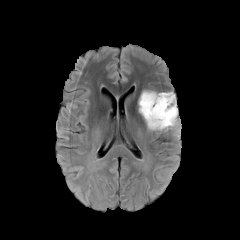
FLAIR MR image.
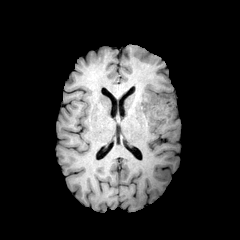
T1-weighted MR of the same slice.
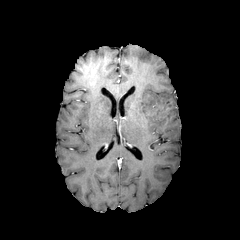
Post-contrast T1-weighted MR.
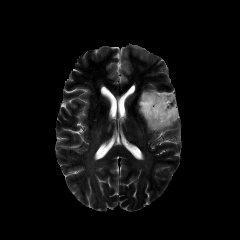
T2-weighted MRI of the same slice.
Image size 240x240; Head
Non-enhancing tumor core: bounding box (145, 96, 175, 123).
Edema: bounding box (138, 89, 179, 133).